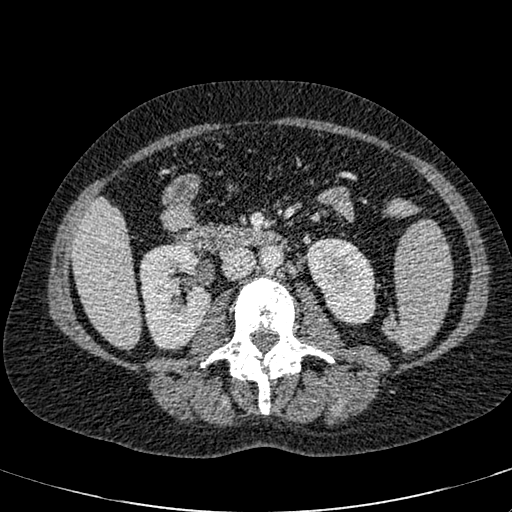

512x512; Abdomen; CT scan slice
Liver = 73 199 140 347.
Kidney = 307 239 374 323, 140 244 210 348.